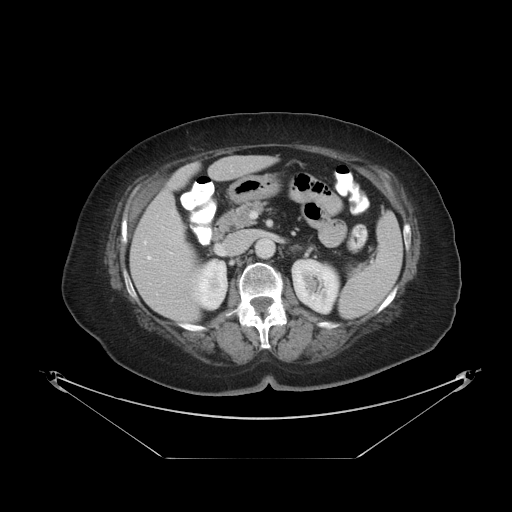
CT scan slice, Image size 512x512
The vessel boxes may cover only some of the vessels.
hepatic vessel: 146 255 151 259